Computed tomography. Slice 118/156. Image width 428 mm. 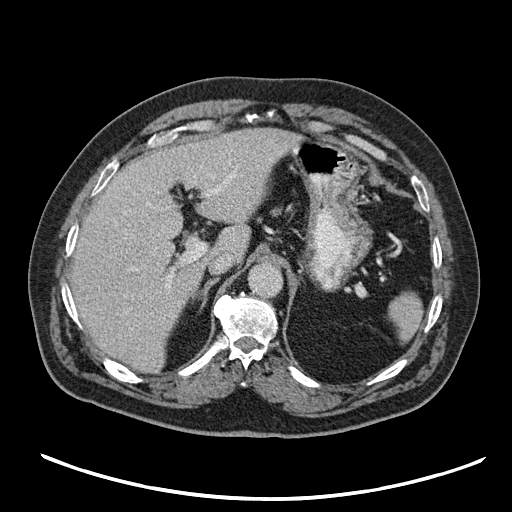
The spleen lies within (389, 291, 421, 338).